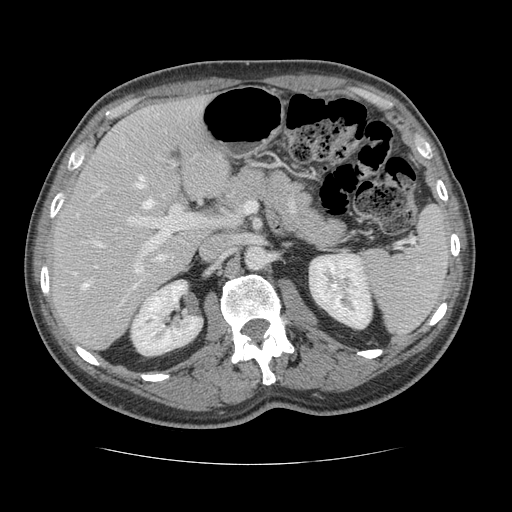

512x512; Liver; CT slice
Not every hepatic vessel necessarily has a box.
[15/17] hepatic vessel: region(171, 255, 173, 257); region(162, 194, 163, 196); region(99, 183, 101, 185); region(143, 198, 153, 208); region(121, 299, 124, 303); region(156, 254, 164, 259); region(134, 263, 142, 271); region(131, 284, 137, 289); region(96, 192, 99, 194); region(101, 186, 104, 190); region(127, 205, 196, 256); region(82, 282, 89, 288); region(89, 240, 102, 246); region(72, 272, 76, 274); region(136, 176, 144, 187)